CT scan slice | 512x512
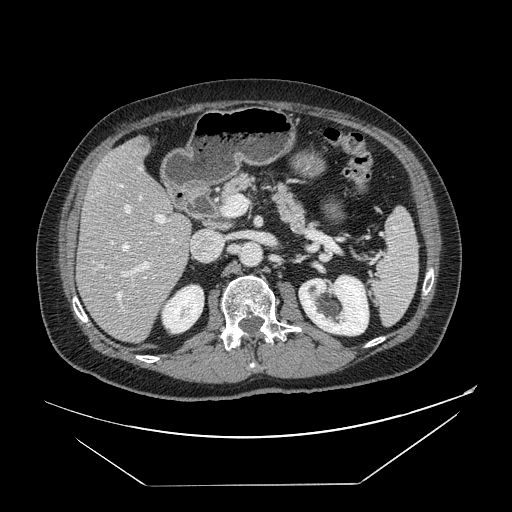

Pancreas: bounding box x1=221, y1=174, x2=255, y2=201; x1=274, y1=186, x2=314, y2=234.